Abdomen; Computed tomography

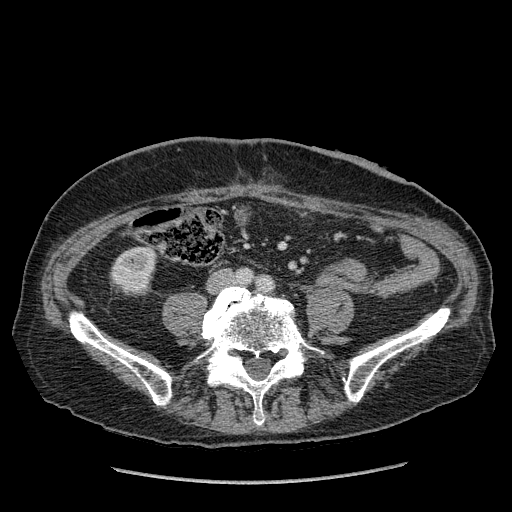

<segmentation>
  <kidney>(112,247,155,292)</kidney>
</segmentation>